FLAIR MR image.
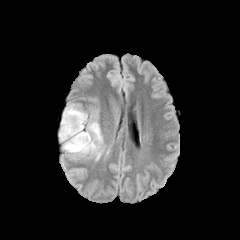
T1-weighted MR image.
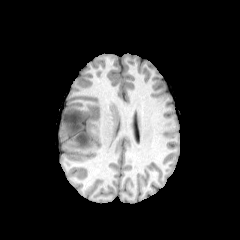
Post-contrast T1-weighted magnetic resonance.
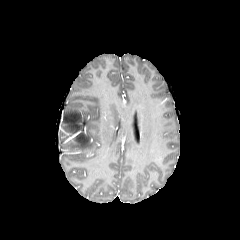
T2-weighted MRI.
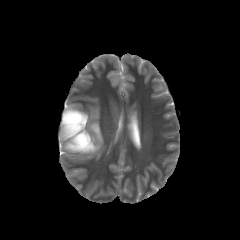
Head
Non-enhancing tumor core — 61 110 93 155.
Edema — 69 152 87 157, 59 131 77 152, 62 104 104 159.
Enhancing tumor — 64 131 80 141.